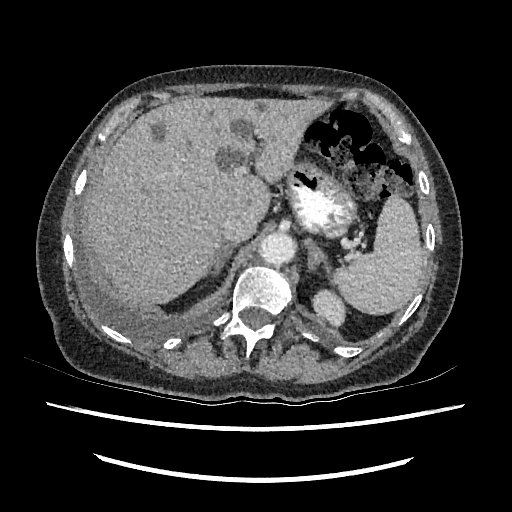

Image size 512x512. Computed tomography.
The kidney is located at <bbox>315, 291, 344, 325</bbox>. 4 focal liver lesion regions are bounded by <bbox>231, 120, 251, 139</bbox>, <bbox>257, 103, 266, 111</bbox>, <bbox>154, 126, 162, 141</bbox>, <bbox>215, 147, 250, 170</bbox>. The liver lies within <bbox>90, 98, 329, 301</bbox>.